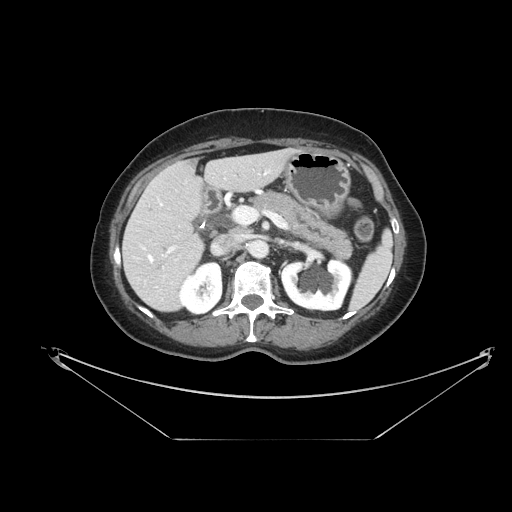
CT slice
pancreas:
  - (253, 191, 353, 259)